CT scan slice | Field of view 380x380 mm

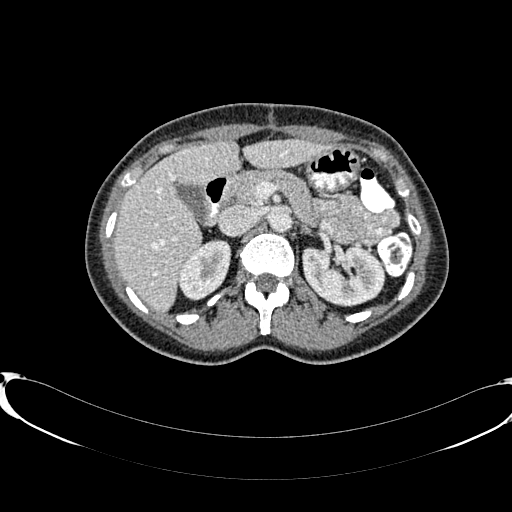

Annotated regions:
• kidney: <box>180,242,229,298</box>, <box>304,248,383,304</box>
• liver: <box>243,140,331,168</box>, <box>113,143,240,311</box>